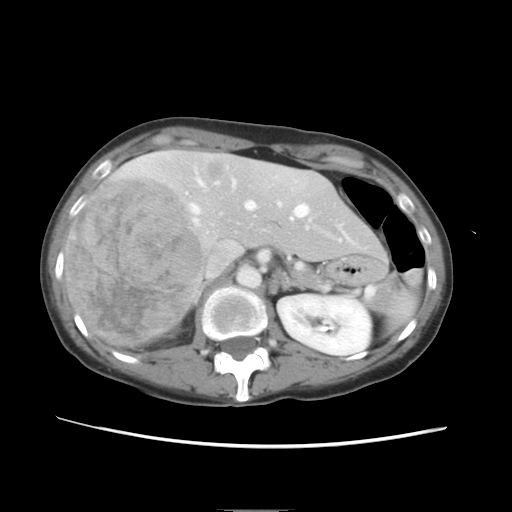

CT image, Abdomen
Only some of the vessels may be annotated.
10 hepatic vessel regions are located at 344,233,351,241; 232,179,235,185; 197,177,203,185; 195,169,197,172; 290,204,307,219; 278,201,280,205; 246,201,254,208; 339,225,340,226; 191,204,199,212; 194,218,198,223. 3 liver tumor regions are located at 270,186,292,200; 65,177,204,346; 207,159,228,182.